Slice 94 of 155, Field of view 240 mm wide, 1.00 mm slice spacing, Head, 240x240
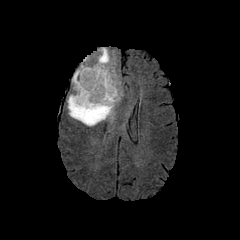
FLAIR MR image.
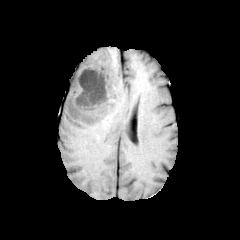
Same slice, T1-weighted magnetic resonance.
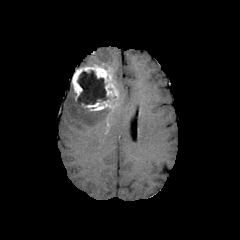
Same slice, post-contrast T1-weighted magnetic resonance.
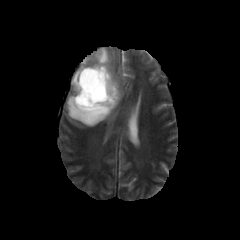
T2-weighted magnetic resonance of the same slice.
2 enhancing tumor regions are located at [x1=81, y1=99, x2=113, y2=110], [x1=71, y1=55, x2=119, y2=100]. 2 edema regions are located at [x1=95, y1=47, x2=120, y2=106], [x1=66, y1=92, x2=113, y2=127]. The non-enhancing tumor core is bounded by [x1=75, y1=71, x2=112, y2=106].